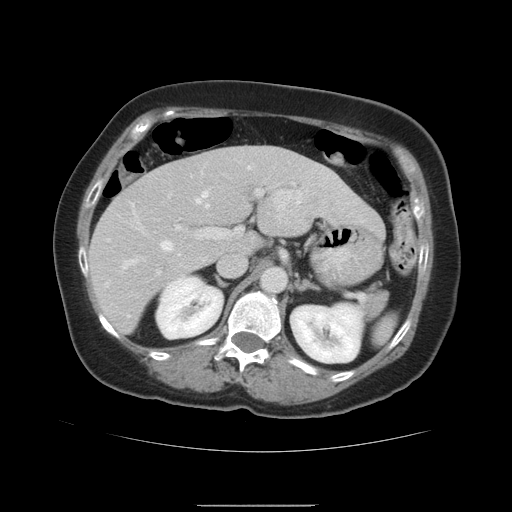
Computed tomography, Abdomen
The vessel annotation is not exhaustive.
Liver tumor: (265,186,336,233).
Hepatic vessel: (160,241,173,251), (107,238,110,241), (131,202,141,229), (122,256,145,270), (205,203,209,207), (128,315,130,316), (175,223,243,240), (167,284,171,288), (179,254,180,255), (255,189,263,195), (105,282,109,286), (248,166,252,169), (180,276,184,279), (197,191,208,203), (156,269,160,274).